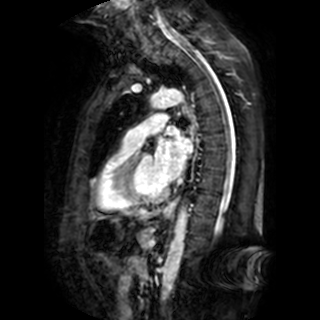

MR image
Left atrium: [155, 127, 192, 181].